Slice index 82, Head
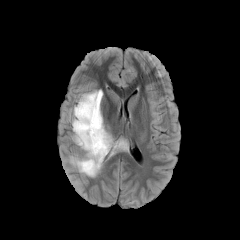
FLAIR MRI.
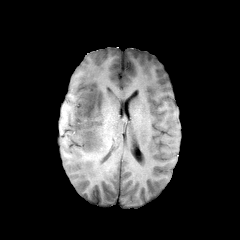
T1-weighted magnetic resonance.
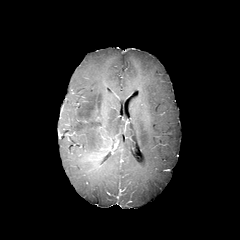
Post-contrast T1-weighted magnetic resonance of the same slice.
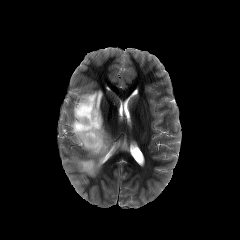
T2-weighted MR image of the same slice.
{"edema": ["<box>70,89,128,176</box>"], "non-enhancing_tumor_core": ["<box>83,102,94,116</box>", "<box>100,144,116,159</box>"]}